FLAIR magnetic resonance.
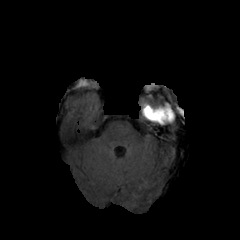
T1-weighted MR image.
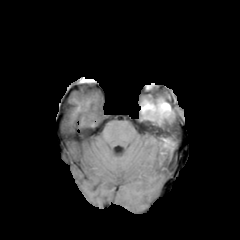
Post-contrast T1-weighted MR image.
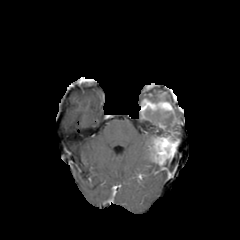
T2-weighted MR.
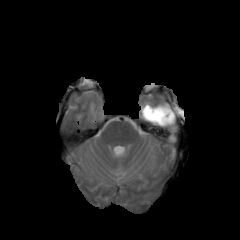
2 non-enhancing tumor core regions appear at x1=139, y1=110, x2=171, y2=121; x1=153, y1=139, x2=171, y2=157. The edema is bounded by x1=139, y1=106, x2=181, y2=133. 2 enhancing tumor regions appear at x1=161, y1=137, x2=175, y2=155; x1=140, y1=100, x2=173, y2=117.